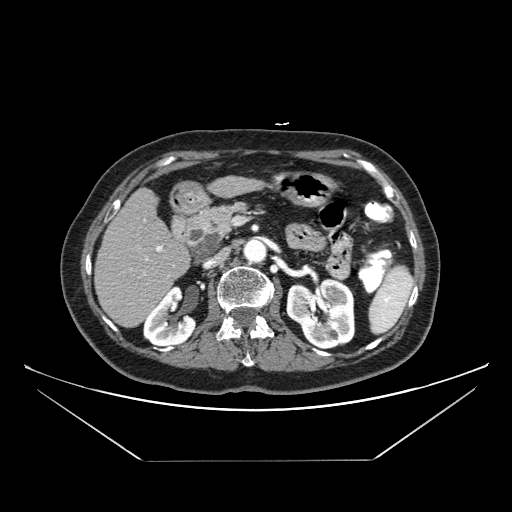

CT image

<segmentation>
  <pancreas>box=[182, 201, 266, 254]</pancreas>
  <pancreatic_tumor>box=[190, 231, 221, 262]</pancreatic_tumor>
</segmentation>